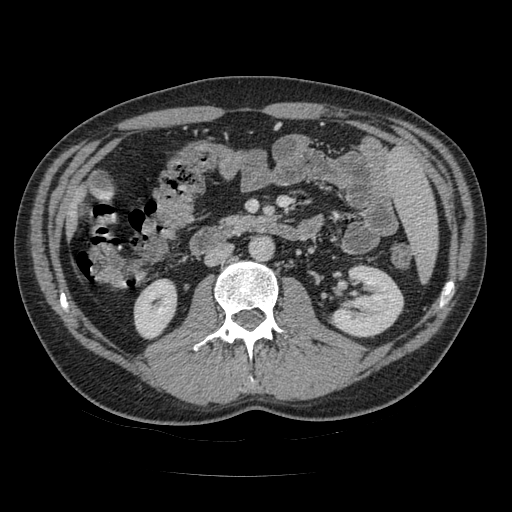
Abdomen, CT scan slice

Pancreas — bbox=[227, 216, 262, 223].